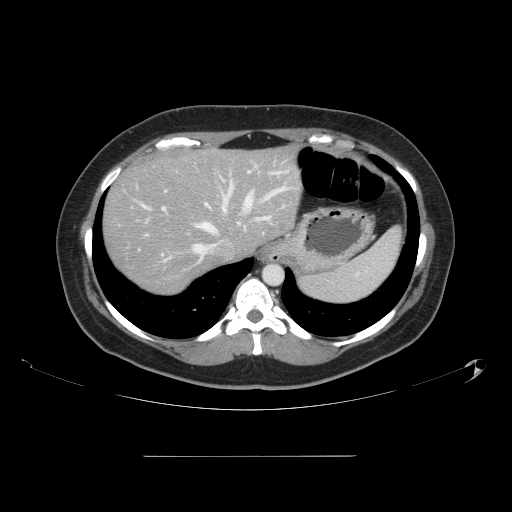

CT slice; 512x512
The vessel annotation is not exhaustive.
hepatic vessel: <bbox>248, 171, 250, 173</bbox>, <bbox>271, 171, 285, 173</bbox>, <bbox>143, 206, 148, 208</bbox>, <bbox>244, 192, 253, 209</bbox>, <bbox>162, 207, 164, 209</bbox>, <bbox>267, 187, 284, 196</bbox>, <bbox>256, 216, 270, 220</bbox>, <bbox>204, 202, 208, 206</bbox>, <bbox>238, 222, 239, 224</bbox>, <bbox>222, 181, 232, 210</bbox>, <bbox>163, 258, 168, 261</bbox>, <bbox>193, 244, 203, 260</bbox>, <bbox>195, 222, 216, 232</bbox>